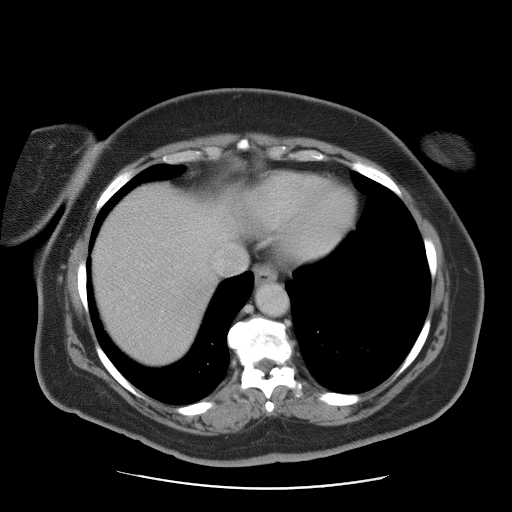
Computed tomography.

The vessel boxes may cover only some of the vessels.
Hepatic vessel — 215:251:223:270.